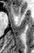

MR image, Image size 34x53
anterior_hippocampus:
  - (12,5,18,14)